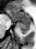
Hippocampus, MR image

<segmentation>
  <anterior_hippocampus>(7, 10, 30, 20)</anterior_hippocampus>
  <posterior_hippocampus>(17, 21, 30, 33)</posterior_hippocampus>
</segmentation>